Field of view 36x50 mm, Slice index 11, Hippocampus, Magnetic resonance
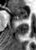
The anterior hippocampus is at (x1=11, y1=6, x2=28, y2=19).